Liver | Computed tomography | Slice index 126
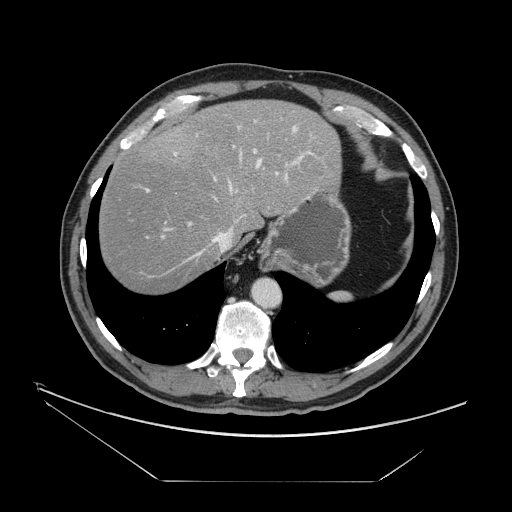 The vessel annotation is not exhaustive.
9 hepatic vessel regions are bounded by box(293, 127, 296, 130); box(307, 152, 311, 153); box(257, 160, 260, 166); box(285, 175, 286, 179); box(230, 228, 231, 230); box(293, 155, 302, 163); box(229, 183, 232, 190); box(254, 150, 256, 152); box(213, 233, 226, 240).